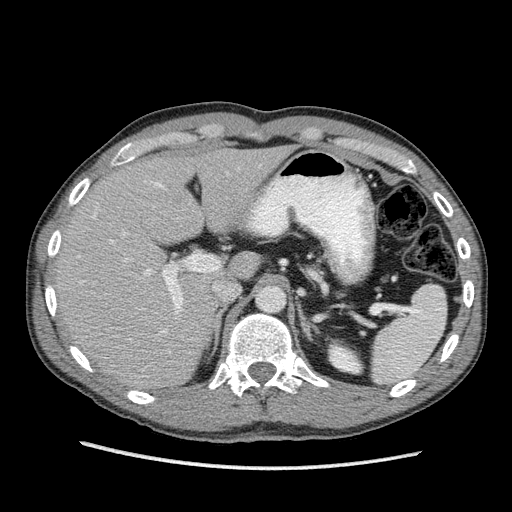
Computed tomography.

{
  "liver": [
    "region(50, 144, 296, 392)"
  ],
  "kidney": [
    "region(330, 346, 360, 372)"
  ]
}